CT; Liver; Field of view 320x320 mm

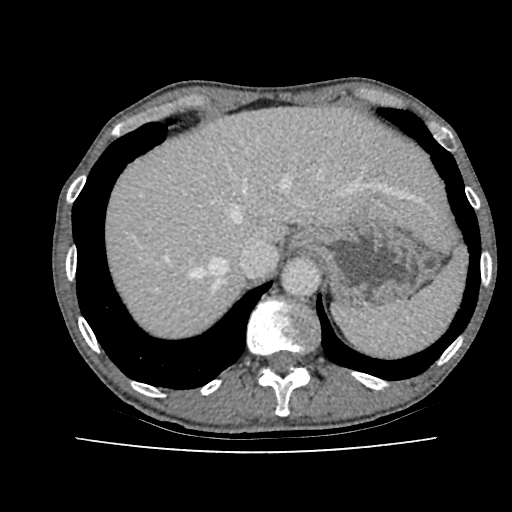 The liver appears at <bbox>105, 106, 452, 335</bbox>.